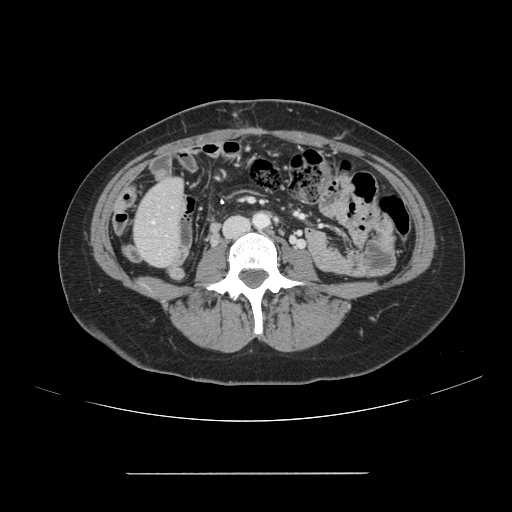 CT image, 512x512

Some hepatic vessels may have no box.
The hepatic vessel lies within (152,221,153,223).